CT scan slice | 512x512 px | Abdomen | Slice 513/671
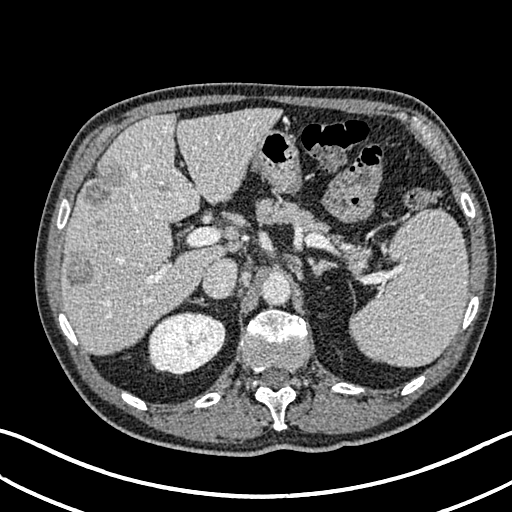 kidney:
  - l=150, t=313, r=224, b=373
focal_liver_lesion:
  - l=84, t=159, r=125, b=205
  - l=67, t=254, r=94, b=285
liver:
  - l=62, t=109, r=278, b=353